FLAIR magnetic resonance.
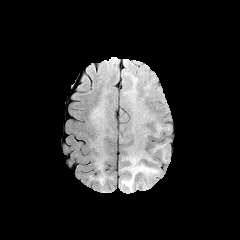
T1-weighted MR.
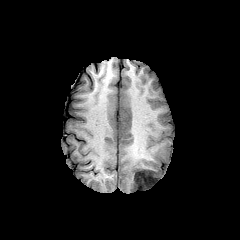
Post-contrast T1-weighted MR.
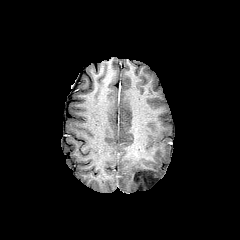
T2-weighted MRI.
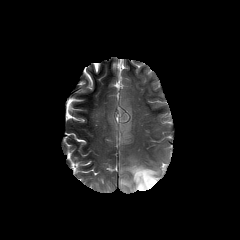
Brain | Image size 240x240
The edema is bounded by x1=121, y1=155, x2=158, y2=191. The non-enhancing tumor core lies within x1=133, y1=168, x2=158, y2=187.